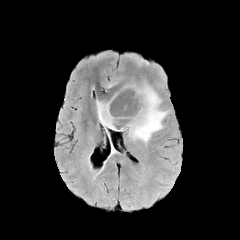
FLAIR magnetic resonance.
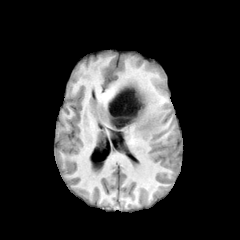
T1-weighted MR image of the same slice.
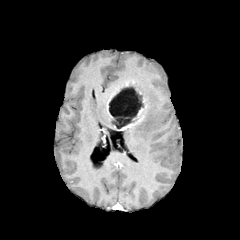
Post-contrast T1-weighted magnetic resonance.
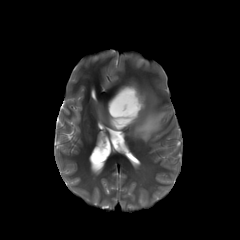
T2-weighted magnetic resonance.
Brain
Edema: bounding box l=124, t=87, r=168, b=142; l=96, t=100, r=117, b=153.
Non-enhancing tumor core: bounding box l=108, t=86, r=147, b=130.